CT, Slice 158/565 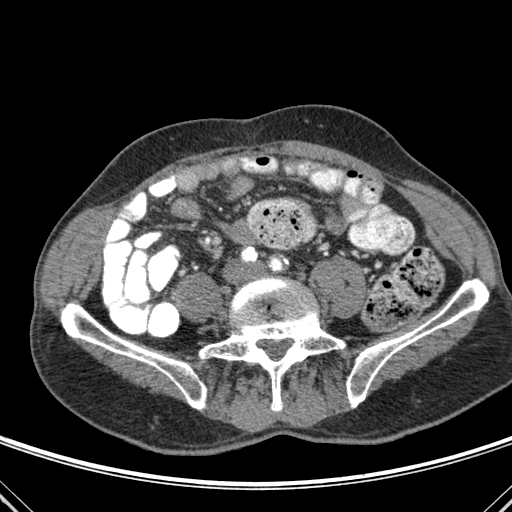

Bone = (61, 303, 206, 409), (346, 279, 488, 407), (199, 277, 345, 411).